FLAIR MR image.
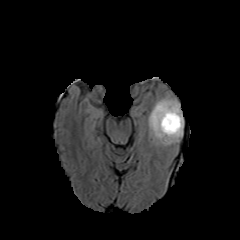
T1-weighted MRI.
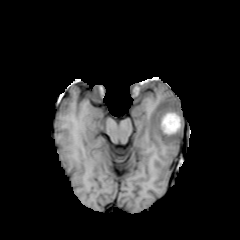
Post-contrast T1-weighted MR image.
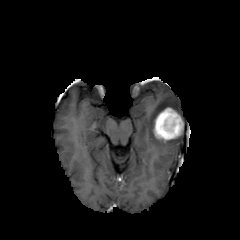
T2-weighted magnetic resonance.
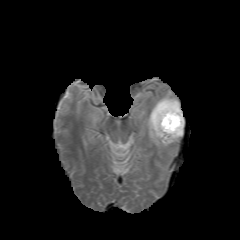
Head
The non-enhancing tumor core is at region(152, 100, 177, 135). The enhancing tumor is bounded by region(161, 112, 180, 133). The edema is at region(140, 91, 184, 149).